Field of view 360x360 mm | Image size 512x512 | CT image | Slice index 17

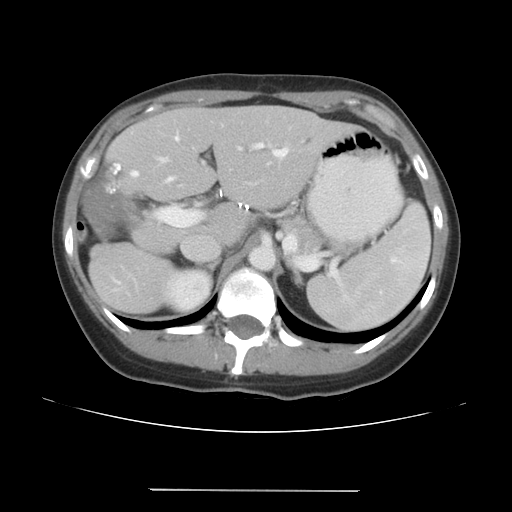
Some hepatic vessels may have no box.
liver_tumor:
  - [x1=85, y1=165, x2=145, y2=241]
hepatic_vessel:
  - [x1=272, y1=146, x2=288, y2=159]
  - [x1=154, y1=205, x2=204, y2=228]
  - [x1=254, y1=144, x2=255, y2=147]
  - [x1=259, y1=142, x2=263, y2=146]
  - [x1=111, y1=277, x2=122, y2=291]
  - [x1=156, y1=156, x2=169, y2=164]
  - [x1=129, y1=275, x2=134, y2=280]